Brain
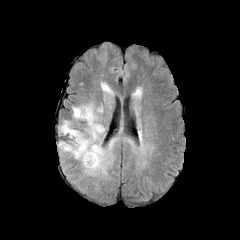
FLAIR MR image.
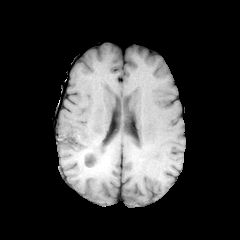
T1-weighted magnetic resonance of the same slice.
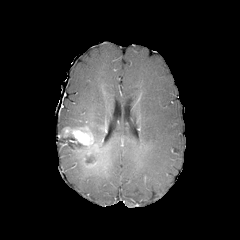
Same slice, post-contrast T1-weighted magnetic resonance.
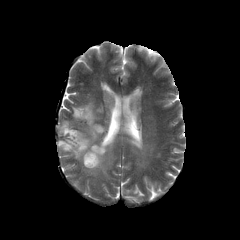
T2-weighted MR.
3 edema regions are bounded by 58,82,116,143; 132,90,139,100; 58,138,117,176. 2 non-enhancing tumor core regions appear at 74,129,107,168; 59,126,75,148. The enhancing tumor appears at 64,127,91,146.